Chest | Image width 400 mm | CT slice | 512x512 px
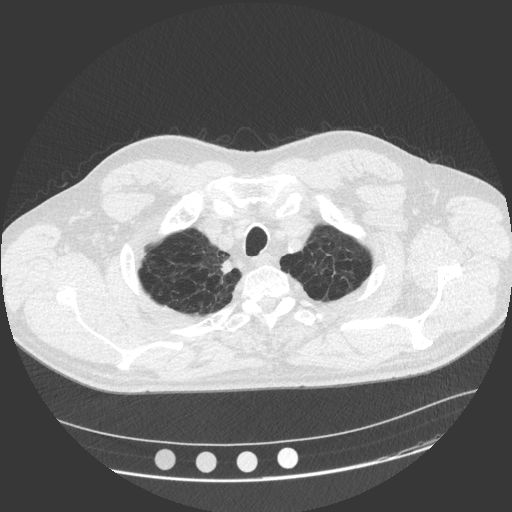 Lung tumor at <box>220,257,234,274</box>.